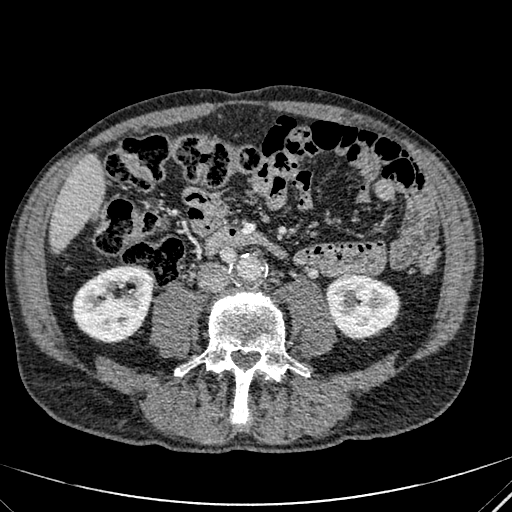

CT image. Liver = left=51, top=155, right=103, bottom=249.
Kidney = left=74, top=267, right=152, bottom=341; left=327, top=276, right=398, bottom=336.